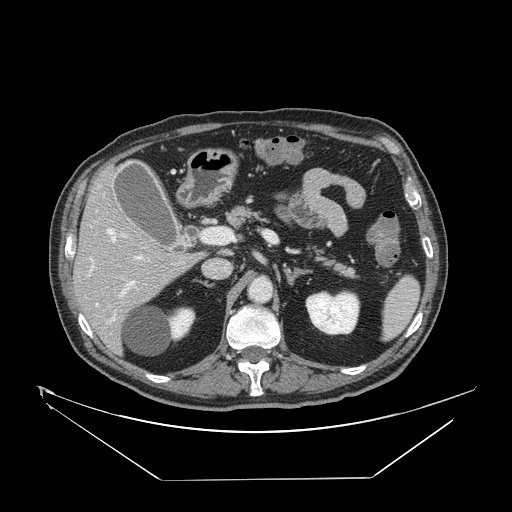

Computed tomography. 512x512 px. Abdomen. Pancreas: box=[285, 241, 362, 281]; box=[222, 204, 284, 232].